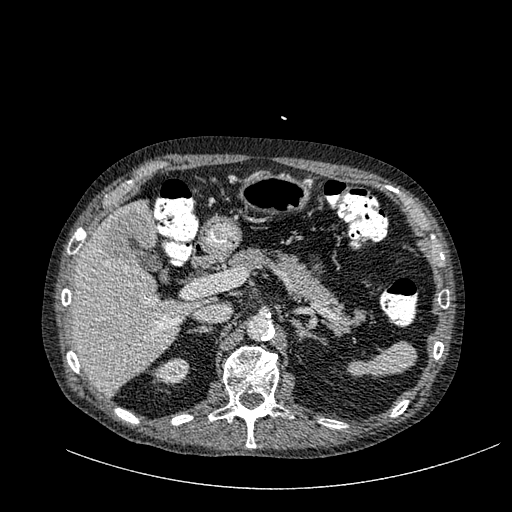 CT slice
The kidney is located at <bbox>152, 358, 188, 384</bbox>. The focal liver lesion lies within <bbox>104, 212, 153, 267</bbox>. The liver appears at <bbox>72, 201, 214, 394</bbox>.